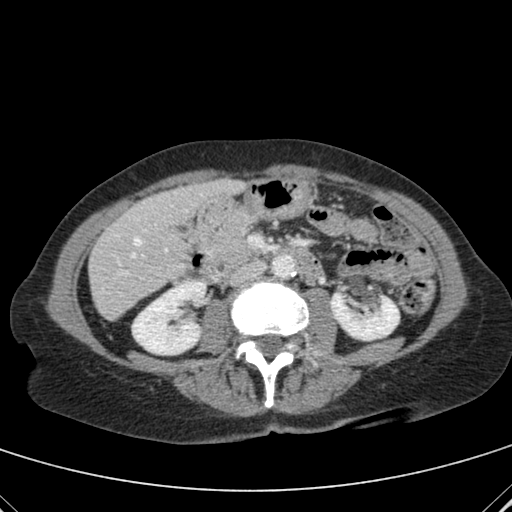 512x512. CT.

- kidney: [331,294,398,339], [133,282,205,354]
- liver: [90,178,245,318]